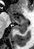 MR.

The posterior hippocampus lies within <bbox>16, 23, 27, 33</bbox>. The anterior hippocampus is located at <bbox>8, 13, 27, 22</bbox>.